Slice 53 of 95 | CT

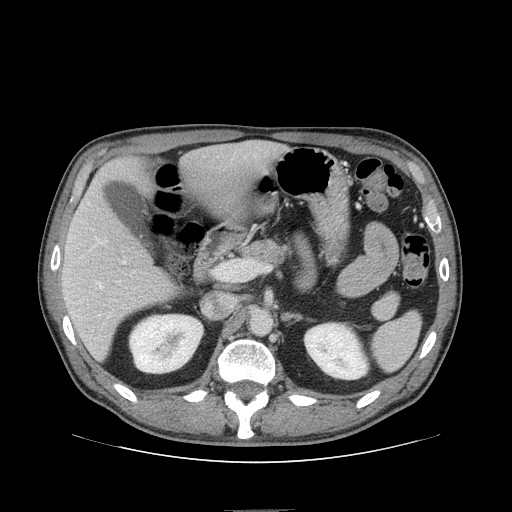

Pancreas = (246,241,288,266).